FLAIR MR image.
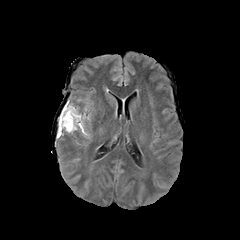
T1-weighted MRI.
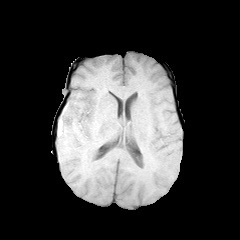
Post-contrast T1-weighted MRI.
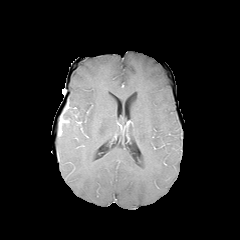
T2-weighted MR image.
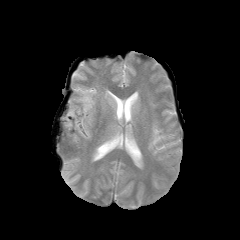
<segmentation>
  <edema>58, 98, 92, 141</edema>
</segmentation>